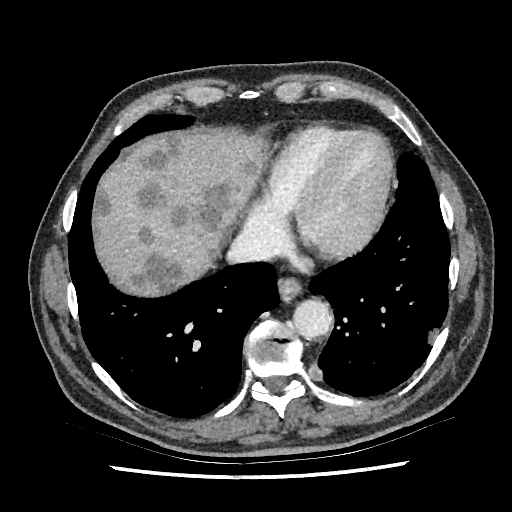

Image size 512x512. Computed tomography. liver lesion: l=139, t=133, r=182, b=169; l=137, t=181, r=167, b=211; l=105, t=252, r=184, b=294; l=245, t=162, r=257, b=175; l=206, t=222, r=232, b=260; l=170, t=206, r=187, b=227; l=112, t=144, r=139, b=166; l=137, t=226, r=154, b=245; l=93, t=181, r=113, b=244; l=191, t=177, r=232, b=232 | liver: l=97, t=130, r=268, b=286; l=131, t=278, r=162, b=294